CT. Image width 351 mm. 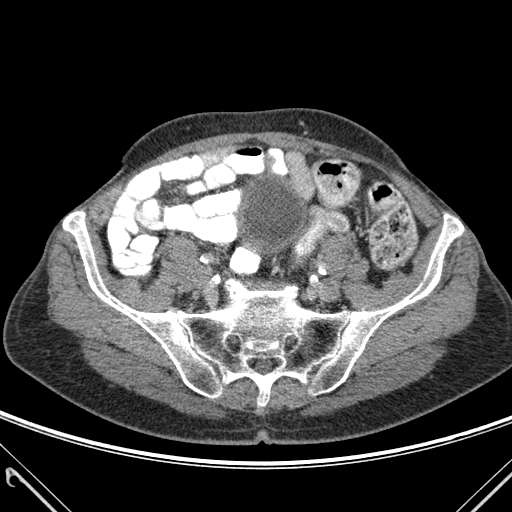
Annotated regions:
- bone: 63:211:463:405